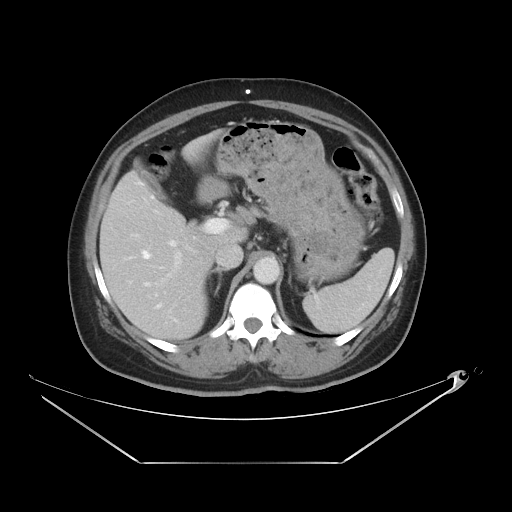 Liver. CT.

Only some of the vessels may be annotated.
Hepatic vessel at <bbox>145, 253, 148, 256</bbox>, <bbox>171, 242, 174, 245</bbox>.